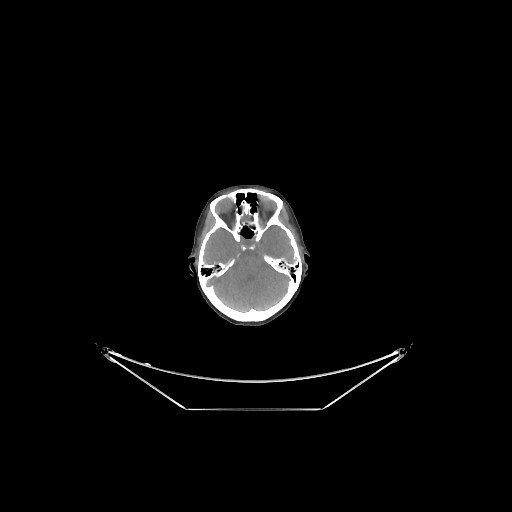

Head, Computed tomography

3 brain regions appear at [203,225,296,312], [278,264,291,274], [240,209,255,226].